CT. 512x512 px. Slice 123/193. Abdomen. 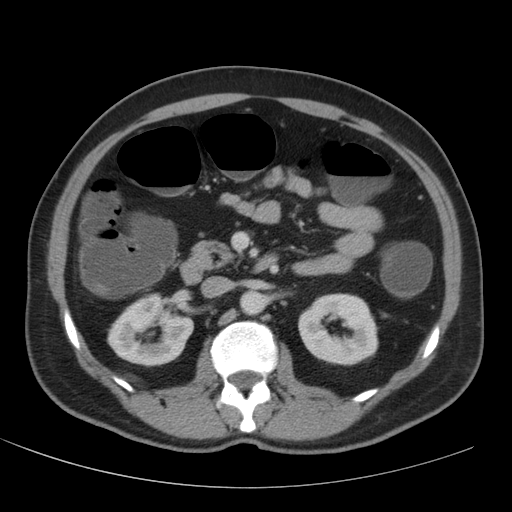 kidney:
  - [x1=298, y1=294, x2=377, y2=364]
  - [x1=108, y1=294, x2=193, y2=365]